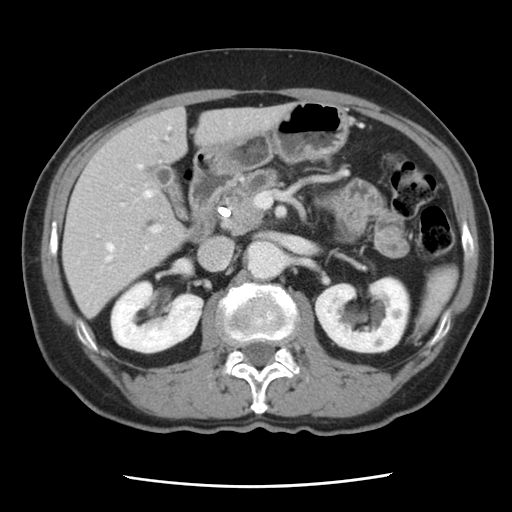

Abdomen, CT slice
{
  "pancreas": [
    "(226, 169, 279, 218)"
  ],
  "pancreatic_tumor": [
    "(220, 200, 263, 236)"
  ]
}